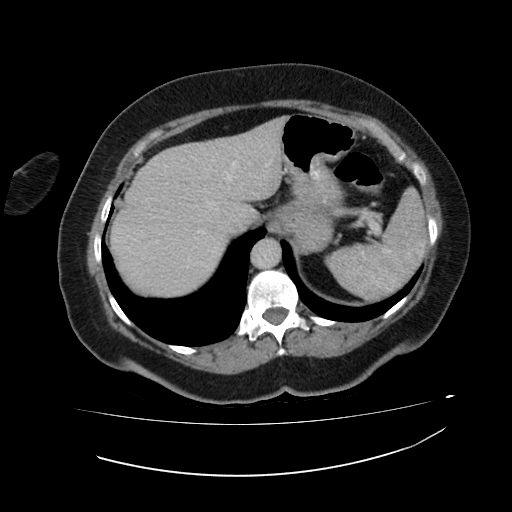
Liver; 512x512 px; CT image
Annotated regions:
- liver: l=110, t=116, r=288, b=296